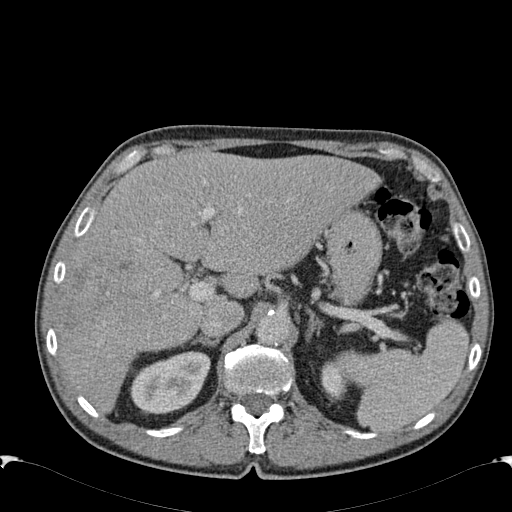
Abdomen, Computed tomography

Kidney: bounding box box(131, 352, 209, 413); box(322, 354, 348, 397).
Liver: bounding box box(55, 152, 379, 410).
Hepatic lesion: bounding box box(69, 268, 90, 290); box(63, 287, 117, 329); box(118, 258, 131, 274).